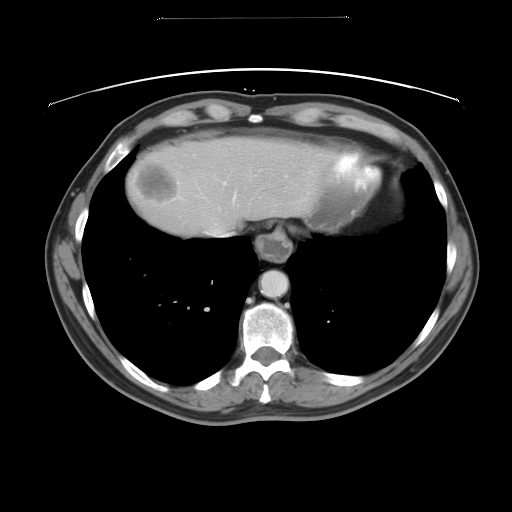 Liver, Computed tomography

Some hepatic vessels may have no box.
Annotated regions:
- liver tumor: box=[136, 162, 180, 204]
- hepatic vessel: box=[175, 195, 181, 198]; box=[206, 229, 229, 235]; box=[223, 182, 226, 184]; box=[286, 175, 287, 176]